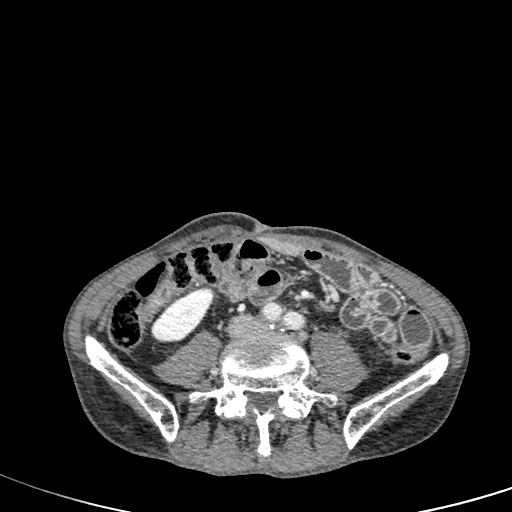 Abdomen; CT image

kidney: l=152, t=289, r=212, b=340